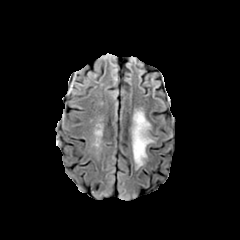
FLAIR magnetic resonance.
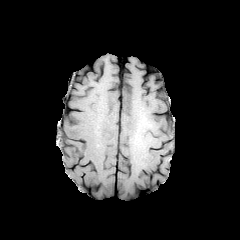
T1-weighted MR.
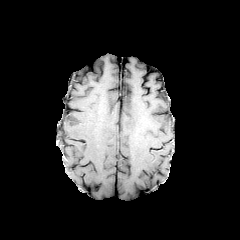
Post-contrast T1-weighted MRI of the same slice.
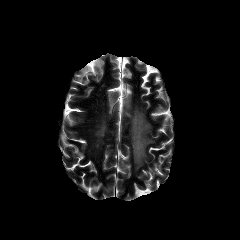
T2-weighted MRI.
Image size 240x240
The edema is located at box(132, 112, 153, 168).